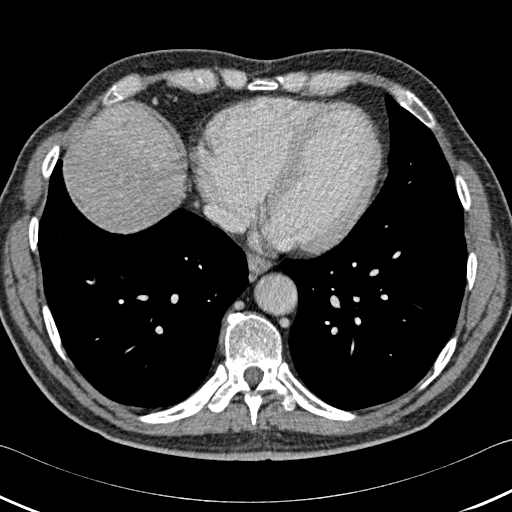

CT image; 512x512
bone: (left=398, top=91, right=434, bottom=127), (left=104, top=82, right=128, bottom=103), (left=467, top=252, right=476, bottom=289), (left=29, top=217, right=37, bottom=250), (left=248, top=80, right=277, bottom=89), (left=456, top=175, right=470, bottom=209), (left=420, top=338, right=455, bottom=388), (left=42, top=145, right=58, bottom=177), (left=43, top=306, right=65, bottom=359), (left=139, top=313, right=355, bottom=424) | lung: (left=272, top=92, right=467, bottom=410), (left=37, top=159, right=251, bottom=408) | liver: (left=77, top=110, right=176, bottom=232)